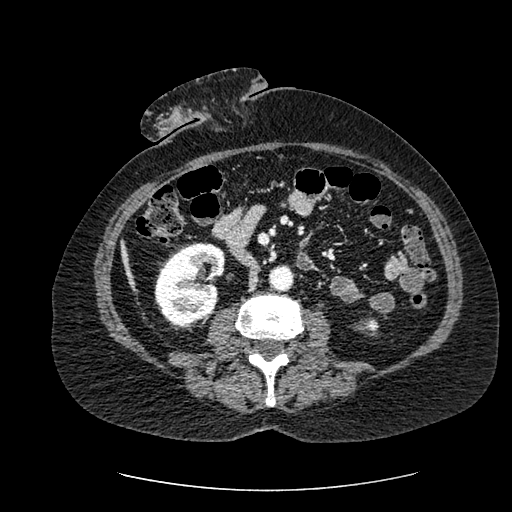 Computed tomography | Image size 512x512 | Abdomen
The liver is bounded by 120 240 135 290. 2 kidney regions are bounded by 367 321 377 329, 155 243 223 326.